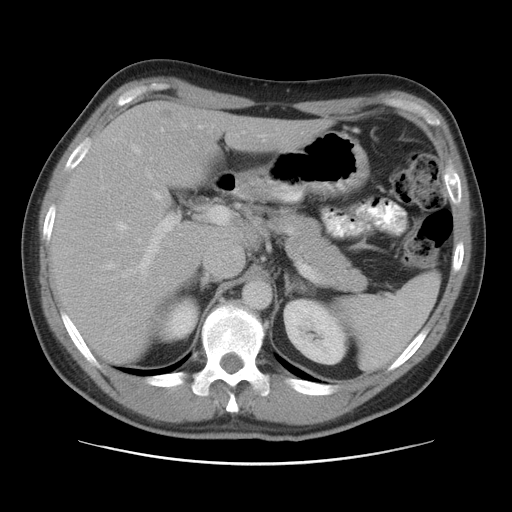

CT; Abdomen
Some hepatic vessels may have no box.
{
  "hepatic_vessel": [
    "[104, 262, 115, 268]",
    "[116, 222, 128, 231]",
    "[129, 216, 177, 275]",
    "[209, 207, 229, 224]",
    "[153, 191, 161, 199]",
    "[261, 135, 263, 136]",
    "[198, 126, 201, 128]",
    "[132, 145, 139, 153]",
    "[138, 239, 140, 241]"
  ],
  "liver_tumor": [
    "[161, 106, 174, 119]"
  ]
}